Head. Slice 107 of 155.
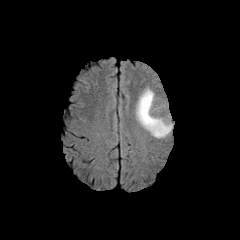
FLAIR MRI.
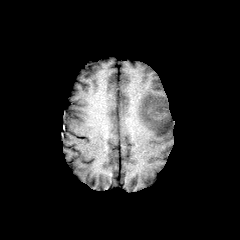
T1-weighted magnetic resonance.
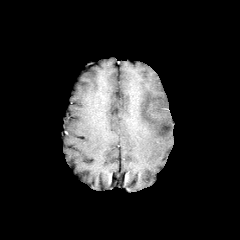
Post-contrast T1-weighted MR.
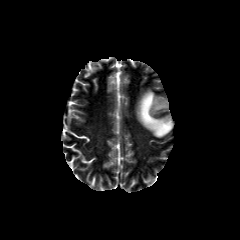
T2-weighted MRI.
The edema is at box=[135, 88, 172, 138].